Image size 240x240
FLAIR magnetic resonance.
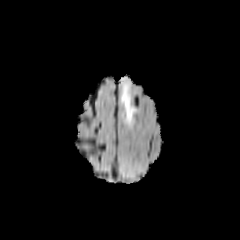
T1-weighted MRI.
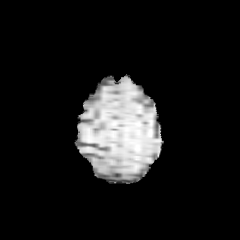
Post-contrast T1-weighted MRI.
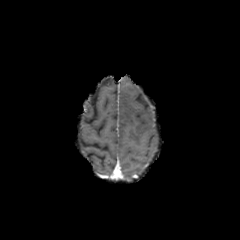
T2-weighted MRI.
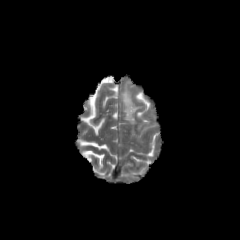
The edema is bounded by [x1=121, y1=83, x2=140, y2=122].